38x53 px | Slice index 5 | Magnetic resonance
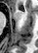 The anterior hippocampus lies within x1=18, y1=13, x2=21, y2=13.